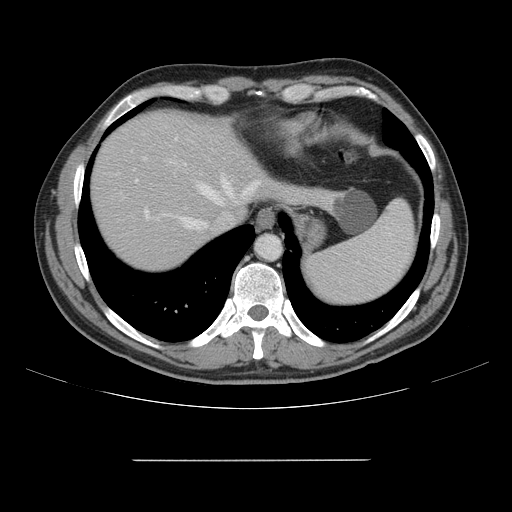 CT scan slice, Image size 512x512
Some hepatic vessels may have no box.
hepatic vessel: {"x1": 163, "y1": 214, "x2": 168, "y2": 215}, {"x1": 144, "y1": 208, "x2": 148, "y2": 219}, {"x1": 244, "y1": 181, "x2": 260, "y2": 195}, {"x1": 142, "y1": 157, "x2": 146, "y2": 158}, {"x1": 221, "y1": 177, "x2": 231, "y2": 194}, {"x1": 178, "y1": 217, "x2": 189, "y2": 228}, {"x1": 135, "y1": 180, "x2": 137, "y2": 181}, {"x1": 197, "y1": 224, "x2": 206, "y2": 229}